CT slice. Thorax. 512x512 px.

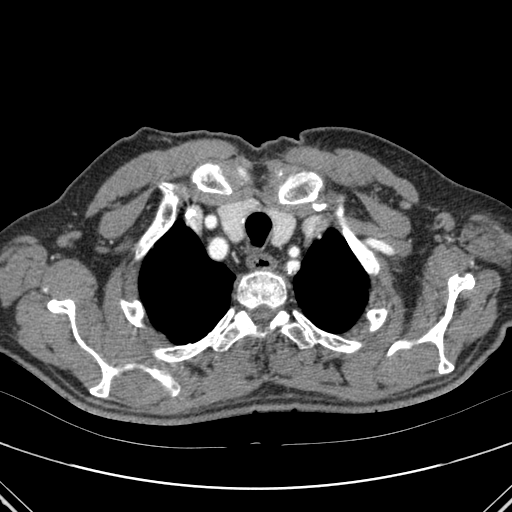

{
  "bone": [
    "[238, 271, 286, 309]",
    "[185, 209, 196, 227]",
    "[387, 340, 410, 356]",
    "[192, 163, 232, 194]",
    "[120, 300, 143, 327]",
    "[47, 299, 117, 397]",
    "[137, 182, 178, 256]",
    "[147, 368, 179, 396]",
    "[153, 308, 361, 362]",
    "[336, 205, 379, 273]",
    "[419, 274, 474, 373]",
    "[366, 308, 387, 330]",
    "[278, 172, 322, 209]"
  ],
  "lung": [
    "[293, 228, 368, 333]",
    "[138, 219, 235, 344]"
  ]
}